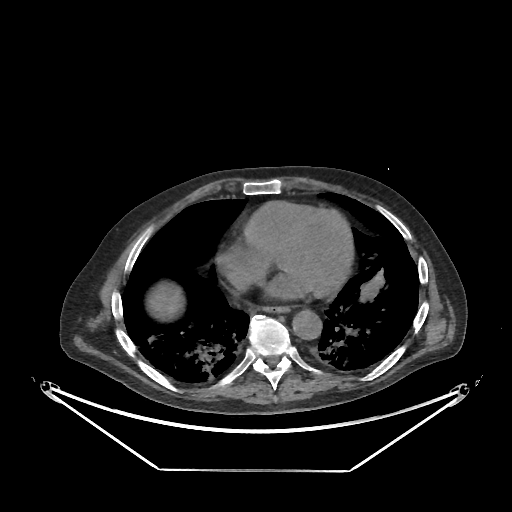

CT image.

Liver: bounding box 149:287:180:316.